CT slice; Field of view 379x379 mm 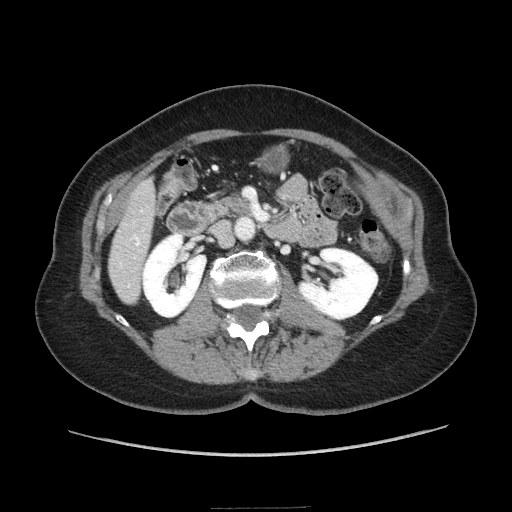 Pancreas: bounding box <box>203,197,246,220</box>.